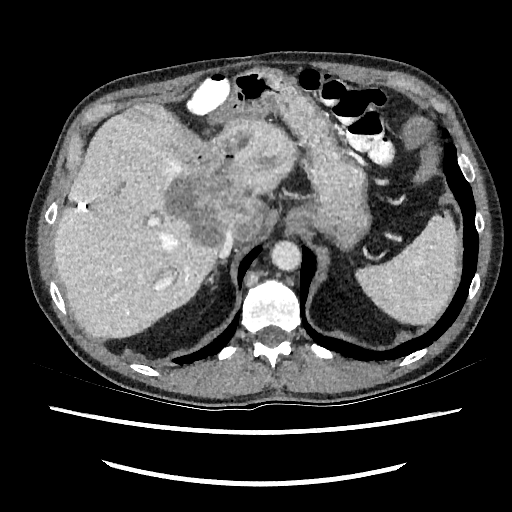

CT, 512x512 px
{
  "liver": [
    "(53,103,296,338)"
  ],
  "liver_lesion": [
    "(164,153,263,246)"
  ]
}